FLAIR MR image.
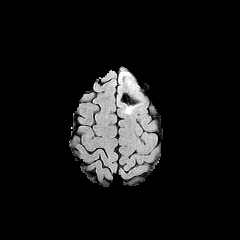
T1-weighted MRI.
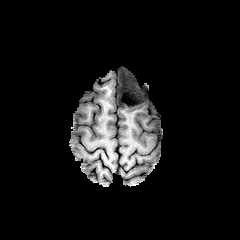
Post-contrast T1-weighted MR image.
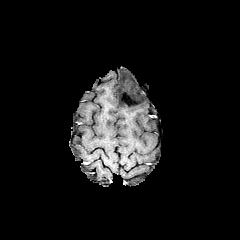
T2-weighted MRI.
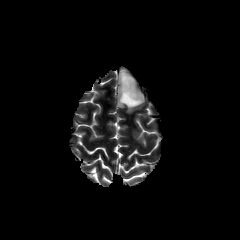
{"non-enhancing_tumor_core": ["122, 81, 135, 95"], "edema": ["118, 70, 145, 113"]}